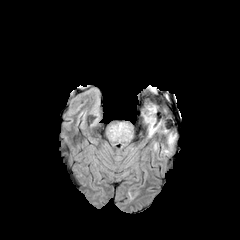
FLAIR magnetic resonance.
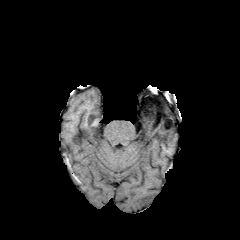
T1-weighted MR image of the same slice.
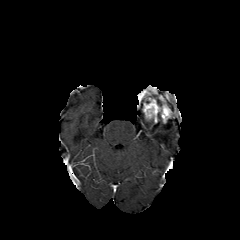
Same slice, post-contrast T1-weighted magnetic resonance.
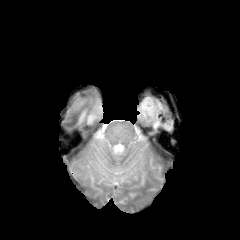
T2-weighted MR image of the same slice.
Head
The enhancing tumor is at bbox(143, 100, 159, 119).